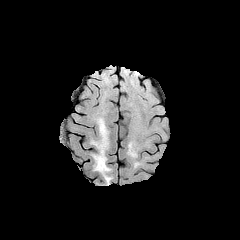
FLAIR MRI.
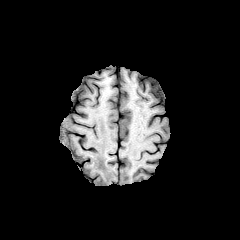
T1-weighted MR.
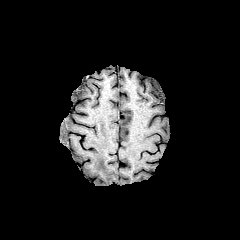
Same slice, post-contrast T1-weighted MRI.
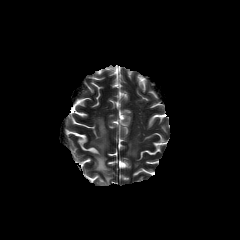
T2-weighted MR.
Head
{
  "edema": [
    "[90, 120, 111, 183]"
  ]
}